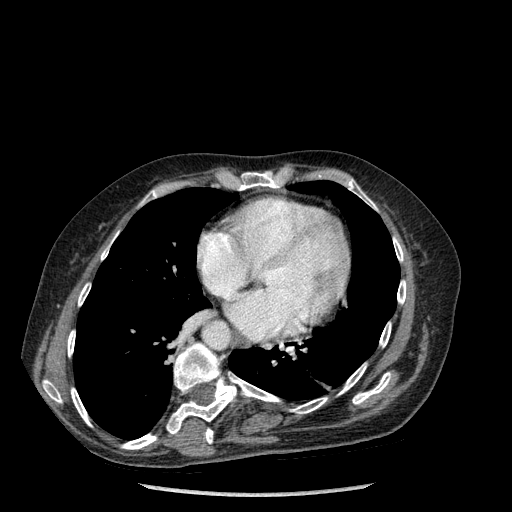

Thorax, 512x512, Computed tomography
* lung: left=229, top=180, right=400, bottom=400; left=73, top=187, right=237, bottom=439
* bone (top 15 of 17): left=230, top=171, right=286, bottom=190; left=71, top=388, right=91, bottom=426; left=166, top=343, right=280, bottom=433; left=352, top=372, right=391, bottom=404; left=393, top=237, right=403, bottom=261; left=140, top=190, right=157, bottom=205; left=42, top=380, right=62, bottom=402; left=121, top=434, right=156, bottom=449; left=338, top=363, right=366, bottom=395; left=78, top=283, right=90, bottom=306; left=346, top=179, right=377, bottom=210; left=290, top=397, right=327, bottom=413; left=397, top=280, right=406, bottom=304; left=379, top=322, right=391, bottom=347; left=101, top=232, right=118, bottom=260